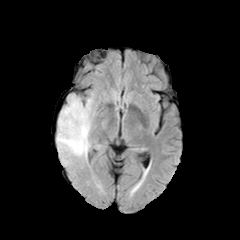
FLAIR MRI.
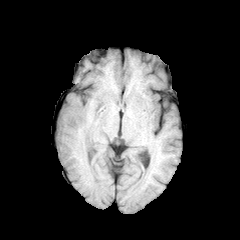
T1-weighted MR image of the same slice.
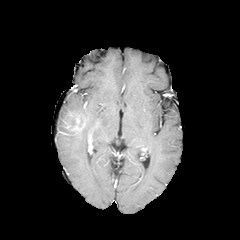
Post-contrast T1-weighted MR image.
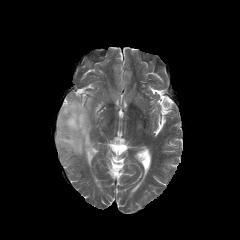
T2-weighted MRI of the same slice.
The enhancing tumor appears at region(65, 113, 86, 131). The edema is located at region(56, 92, 97, 167).